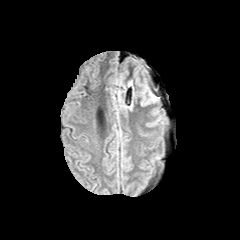
FLAIR MRI.
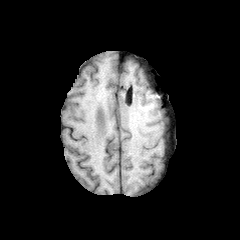
T1-weighted MR image of the same slice.
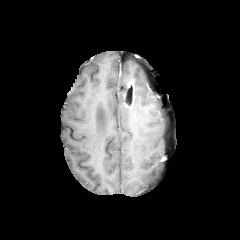
Post-contrast T1-weighted MRI.
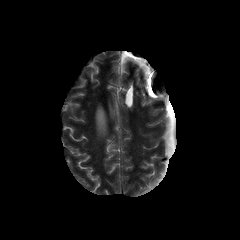
T2-weighted magnetic resonance.
The edema appears at <bbox>140, 81, 154, 104</bbox>.